512x512 px; Computed tomography; Field of view 496x496 mm
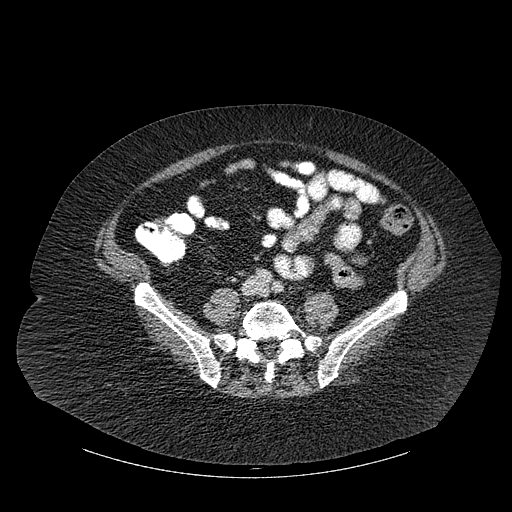 bone:
  - 318 291 406 387
  - 135 283 220 387
  - 214 302 321 382